Slice index 509; CT; Brain 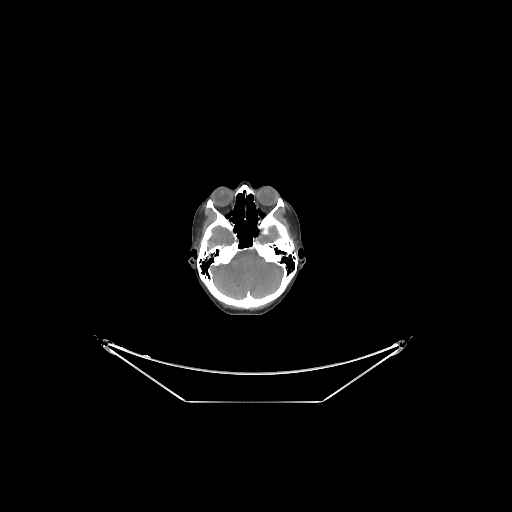
Brain — box(254, 225, 281, 244); box(209, 247, 283, 299); box(207, 225, 238, 251).